MRI | Slice 19 of 36 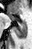

<segmentation>
  <posterior_hippocampus>bbox=[14, 22, 26, 38]</posterior_hippocampus>
  <anterior_hippocampus>bbox=[8, 14, 14, 20]</anterior_hippocampus>
</segmentation>